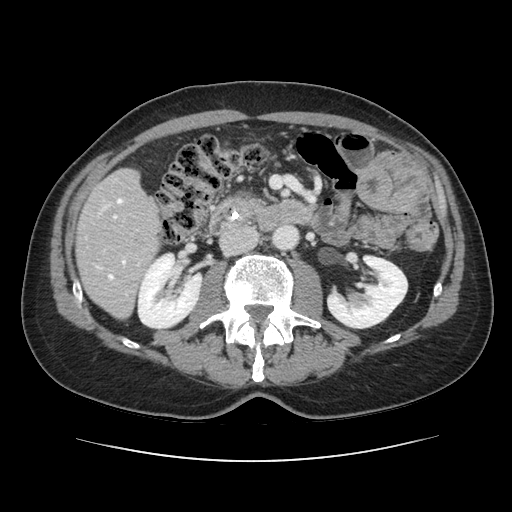 Computed tomography.

Pancreas: 234,195,258,214.